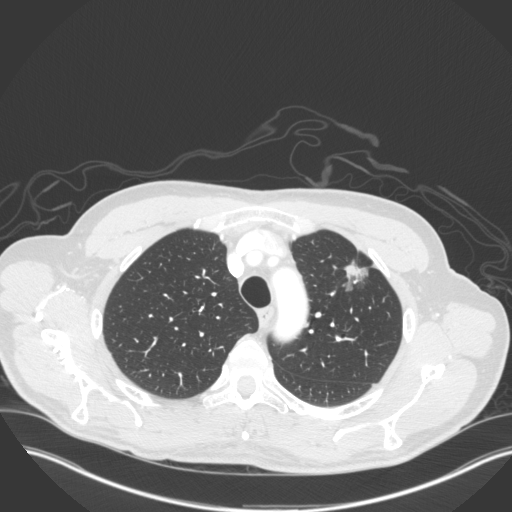

CT image. Thorax.

The lung tumor appears at (x1=340, y1=258, x2=369, y2=292).